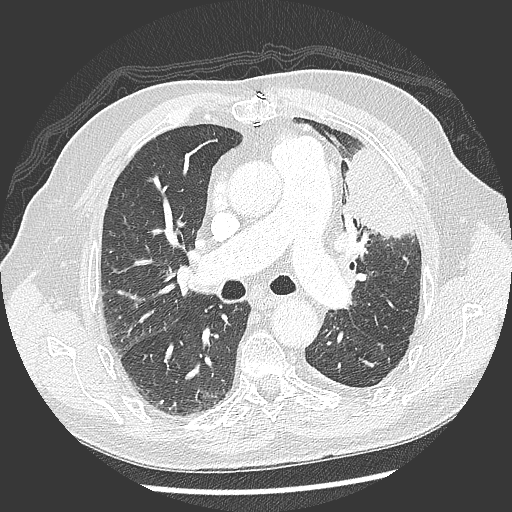

CT slice | 512x512
lung tumor: box(341, 146, 415, 239)